512x512. Image width 291 mm. Slice 69 of 82. CT slice.
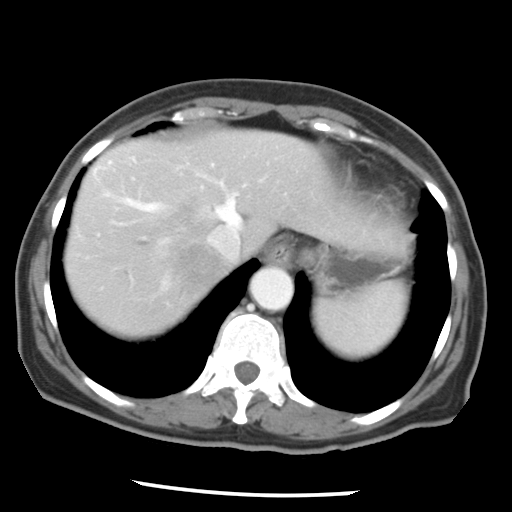

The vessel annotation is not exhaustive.
Hepatic vessel: bounding box box=[200, 173, 246, 259]; box=[103, 190, 164, 212]; box=[131, 157, 134, 160]; box=[201, 185, 204, 188]; box=[93, 160, 112, 180].
Liver tumor: bounding box box=[146, 197, 223, 299].